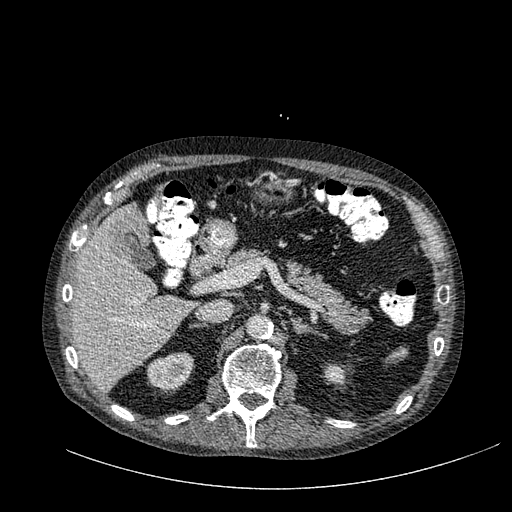

CT image. Image size 512x512. Annotated regions:
* kidney: 147 351 193 391, 324 364 345 384
* liver: 123 229 133 245, 74 202 193 389
* liver lesion: 107 212 147 261